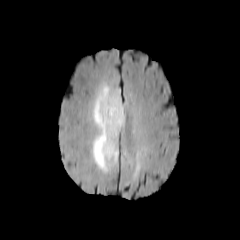
FLAIR magnetic resonance.
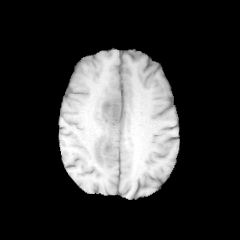
Same slice, T1-weighted MR.
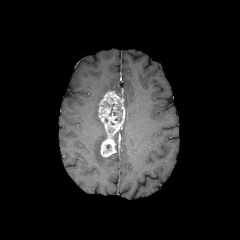
Post-contrast T1-weighted magnetic resonance of the same slice.
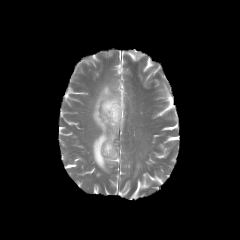
T2-weighted magnetic resonance of the same slice.
Head
The edema appears at (92,83,119,173). The non-enhancing tumor core lies within (108,103,116,116). The enhancing tumor is at (98,91,125,157).